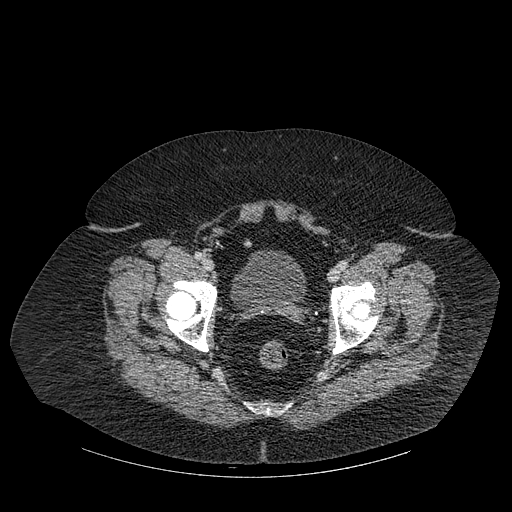 CT image, Pelvis
Annotated regions:
* bone: (x1=331, y1=282, x2=378, y2=354), (x1=166, y1=280, x2=216, y2=351), (x1=244, y1=402, x2=291, y2=414)
* urinary bladder: (x1=231, y1=250, x2=306, y2=319)